Head; Slice index 55; Field of view 240 mm wide, 1.00 mm slice spacing; Image size 240x240
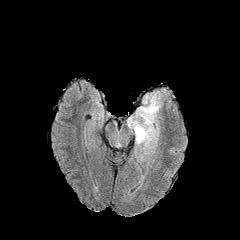
FLAIR MR.
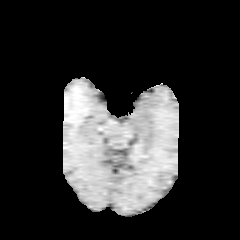
Same slice, T1-weighted MRI.
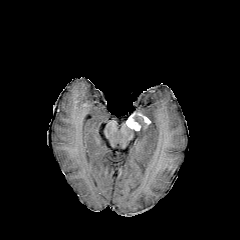
Post-contrast T1-weighted MR.
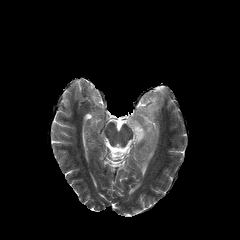
Same slice, T2-weighted MR image.
Findings:
• enhancing tumor: l=126, t=110, r=151, b=131
• edema: l=130, t=90, r=163, b=162